Head | Slice index 109
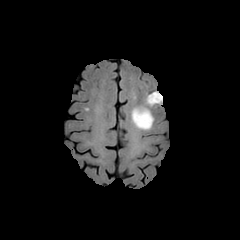
FLAIR magnetic resonance.
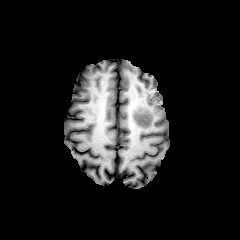
Same slice, T1-weighted MRI.
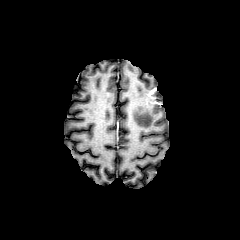
Post-contrast T1-weighted magnetic resonance of the same slice.
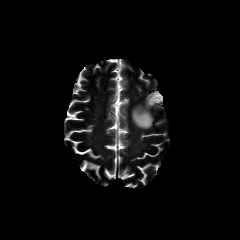
T2-weighted magnetic resonance.
The enhancing tumor is located at (148,87,162,104). The non-enhancing tumor core appears at (151,91,162,102). The edema is bounded by (132,95,156,130).